Slice index 69. Brain.
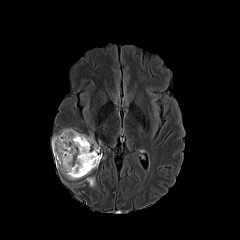
FLAIR magnetic resonance.
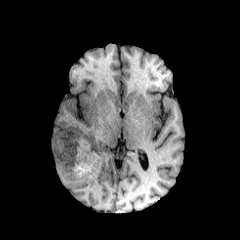
Same slice, T1-weighted MR.
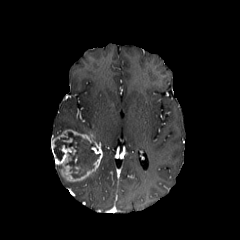
Same slice, post-contrast T1-weighted MRI.
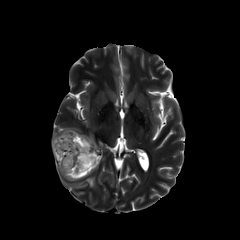
T2-weighted MR.
Findings:
- enhancing tumor: box=[51, 130, 102, 181]
- non-enhancing tumor core: box=[53, 132, 100, 178]
- edema: box=[84, 176, 95, 187]